Field of view 240x240 mm, 240x240, Head
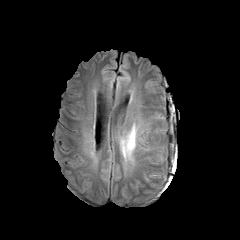
FLAIR MR.
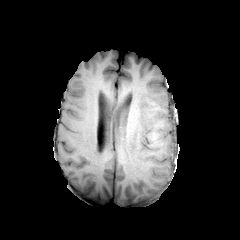
T1-weighted MRI.
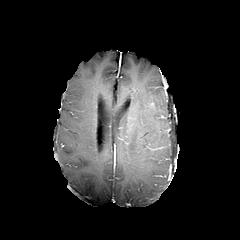
Post-contrast T1-weighted MR.
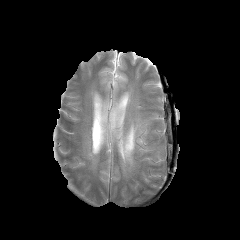
T2-weighted MR image.
Edema — (119, 121, 150, 166).